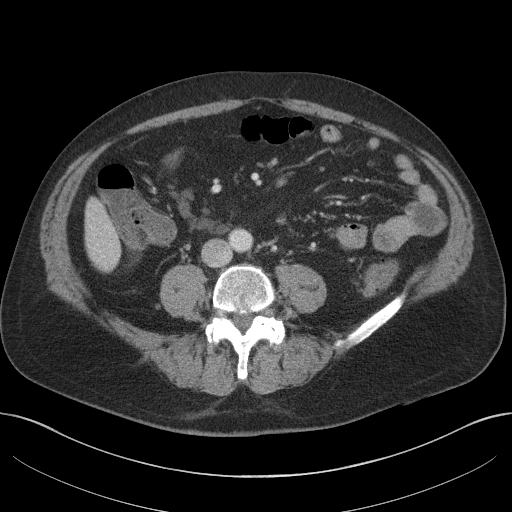
512x512; CT image
<segmentation>
  <liver>[x1=85, y1=201, x2=120, y2=269]</liver>
</segmentation>